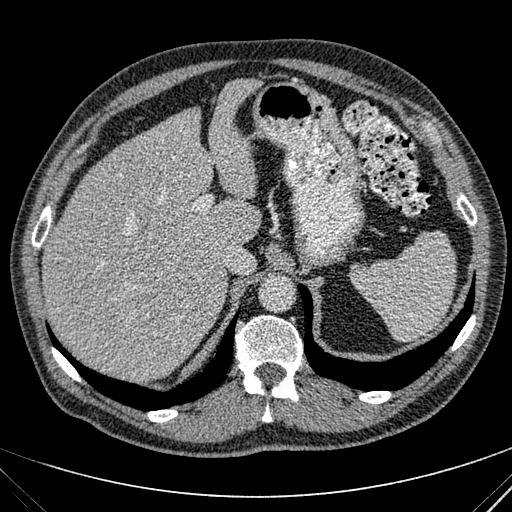
CT scan slice.

• liver: <bbox>44, 79, 263, 378</bbox>